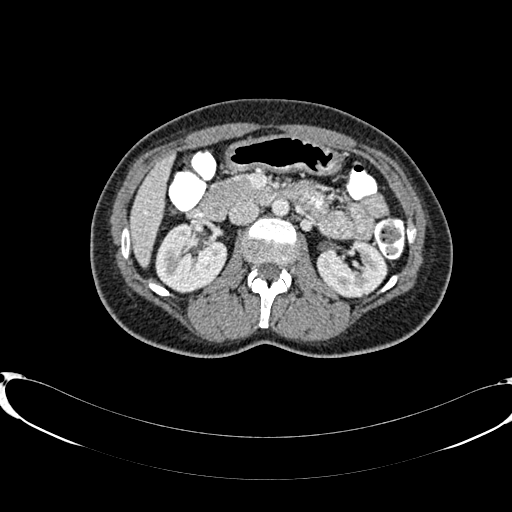
512x512; CT slice
Kidney: x1=318 y1=243 x2=385 y2=295, x1=157 y1=225 x2=225 y2=290.
Liver: x1=129 y1=152 x2=174 y2=266.